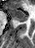 MRI; 35x48 px
Posterior hippocampus — 16:18:29:21.
Anterior hippocampus — 8:7:29:17.